Abdomen; CT scan slice 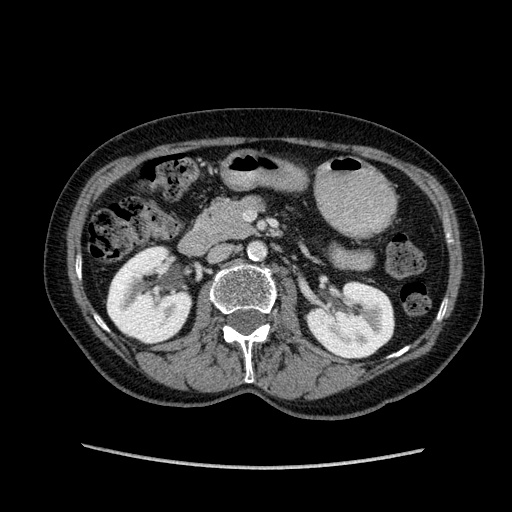
kidney:
  - (left=107, top=247, right=190, bottom=342)
  - (left=308, top=278, right=393, bottom=357)